CT slice
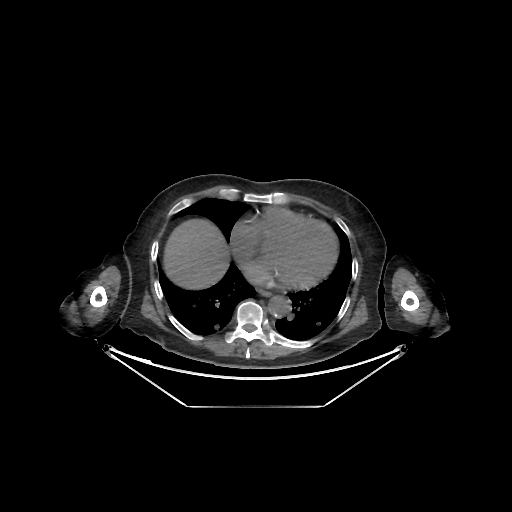
Segmented structures:
- liver: region(165, 220, 229, 288)
- lung: region(275, 220, 351, 340); region(158, 262, 256, 335); region(173, 198, 252, 241)
- bone: region(151, 242, 157, 260); region(352, 261, 357, 278); region(169, 316, 202, 339); region(227, 301, 311, 347); region(90, 286, 107, 306); region(338, 299, 349, 318); region(154, 281, 162, 298); region(244, 193, 281, 202); region(401, 290, 418, 311)